FLAIR magnetic resonance.
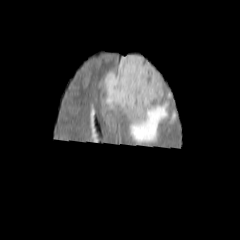
T1-weighted MR.
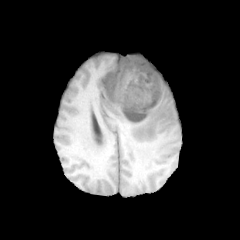
Post-contrast T1-weighted magnetic resonance.
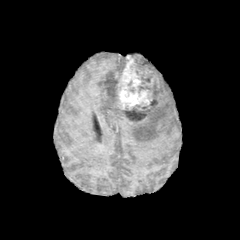
T2-weighted MR.
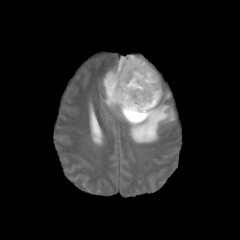
Head.
<segmentation>
  <enhancing_tumor><box>116,55,154,110</box></enhancing_tumor>
  <edema><box>102,56,126,84</box>, <box>104,82,175,143</box></edema>
  <non-enhancing_tumor_core><box>125,55,161,121</box>, <box>104,76,118,101</box></non-enhancing_tumor_core>
</segmentation>